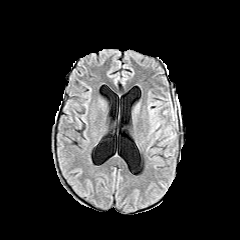
FLAIR MR.
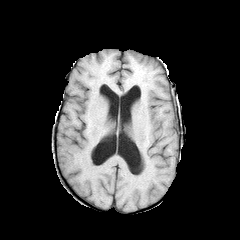
T1-weighted magnetic resonance of the same slice.
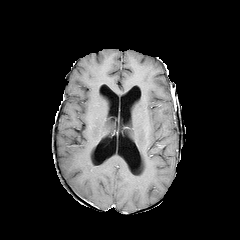
Post-contrast T1-weighted magnetic resonance of the same slice.
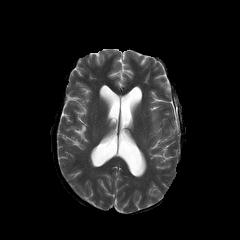
T2-weighted MRI.
Brain, 240x240 px
Annotated regions:
• edema: <box>170,101,177,127</box>, <box>164,131,175,141</box>